FLAIR magnetic resonance.
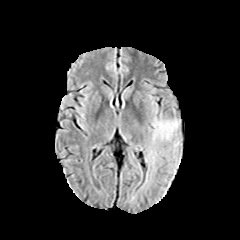
T1-weighted MRI.
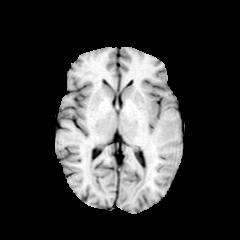
Post-contrast T1-weighted MR.
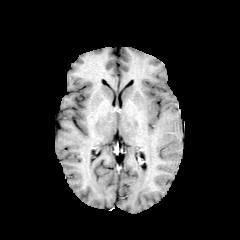
T2-weighted MR.
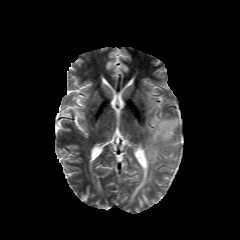
Annotated regions:
- edema: (x1=143, y1=115, x2=179, y2=165)